FLAIR MR.
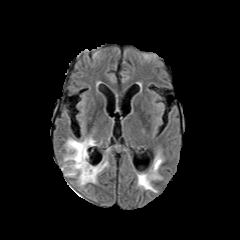
T1-weighted MR image.
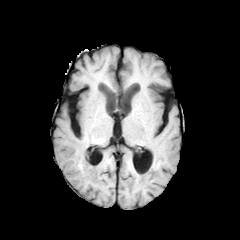
Post-contrast T1-weighted MR image.
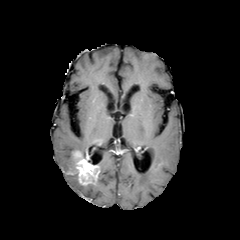
T2-weighted magnetic resonance.
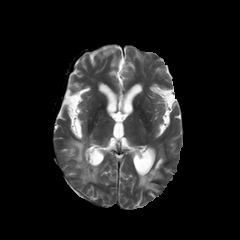
Image size 240x240 | Head
{
  "edema": [
    "box(138, 157, 161, 192)",
    "box(64, 139, 87, 174)",
    "box(99, 160, 107, 171)"
  ],
  "enhancing_tumor": [
    "box(74, 152, 99, 179)"
  ]
}